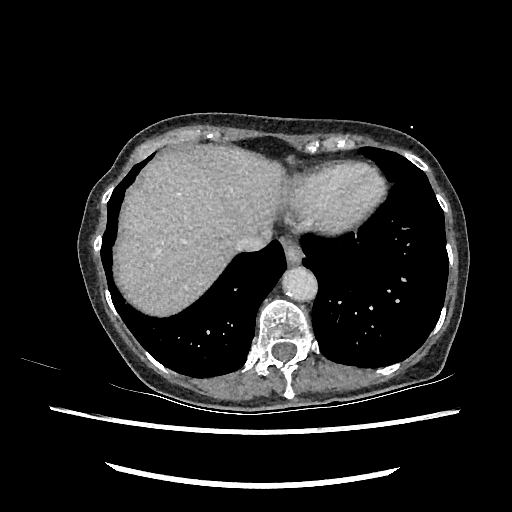

Image size 512x512, CT
Liver at bbox=[118, 146, 282, 312].